Head
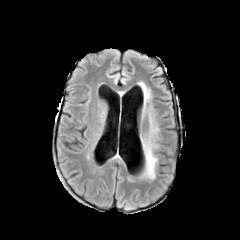
FLAIR MR image.
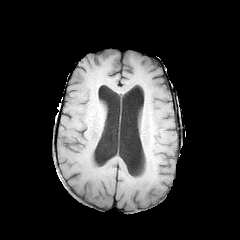
T1-weighted MR of the same slice.
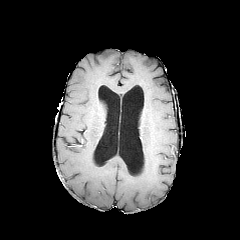
Post-contrast T1-weighted MR of the same slice.
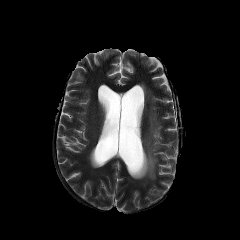
Same slice, T2-weighted MRI.
Annotated regions:
* edema: region(141, 84, 150, 97); region(140, 115, 158, 178)